CT slice; Slice 9 of 24
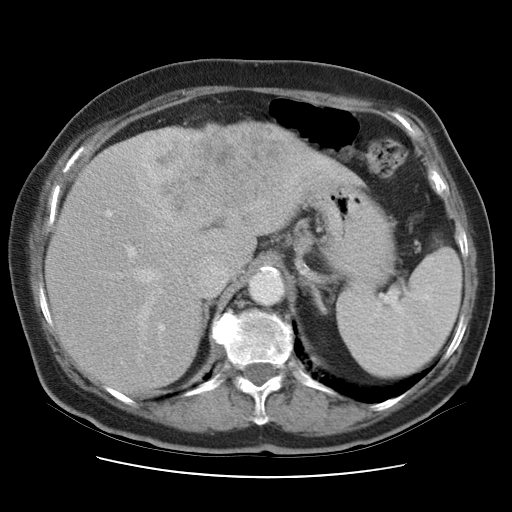

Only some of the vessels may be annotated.
Findings:
• hepatic vessel: 209 274 221 286, 209 262 215 266, 106 211 111 216, 126 247 133 255, 128 293 131 295, 148 301 150 306, 144 305 147 311, 141 327 143 334, 137 271 160 280, 140 317 145 318, 219 267 224 270
• liver tumor: 142 125 295 226